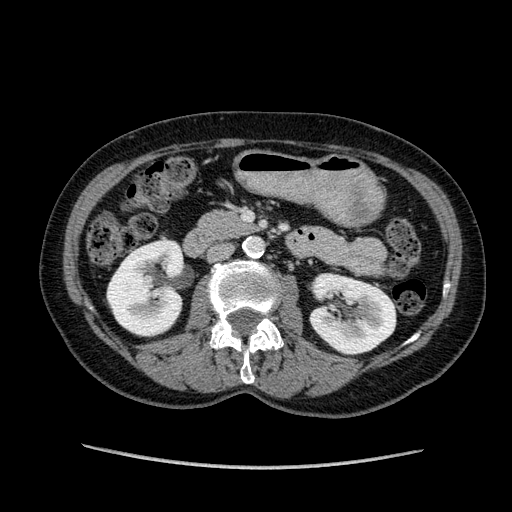 Abdomen; CT scan slice; 512x512
kidney: 107 240 182 335, 311 274 395 353